512x512 px. Slice index 487. CT.

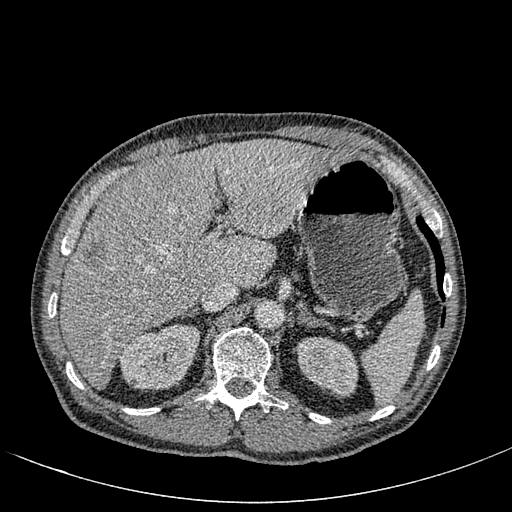 liver lesion: x1=154, y1=162, x2=177, y2=182; x1=213, y1=144, x2=226, y2=157; x1=84, y1=240, x2=105, y2=267 | liver: x1=60, y1=139, x2=351, y2=388 | kidney: x1=297, y1=337, x2=357, y2=394; x1=118, y1=325, x2=199, y2=388